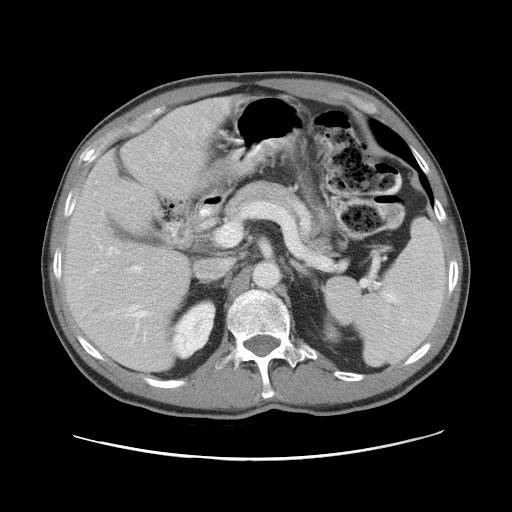 CT scan slice; Liver; Image size 512x512

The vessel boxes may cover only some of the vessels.
Hepatic vessel — x1=99, y1=246, x2=101, y2=248; x1=129, y1=266, x2=141, y2=271; x1=135, y1=323, x2=138, y2=330; x1=106, y1=247, x2=118, y2=254; x1=191, y1=135, x2=193, y2=136; x1=124, y1=305, x2=147, y2=317; x1=143, y1=331, x2=146, y2=341; x1=89, y1=268, x2=96, y2=274; x1=217, y1=237, x2=218, y2=240.